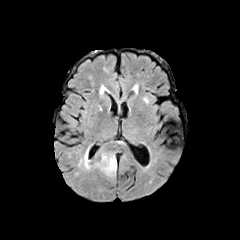
FLAIR MRI.
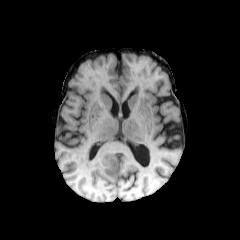
Same slice, T1-weighted MRI.
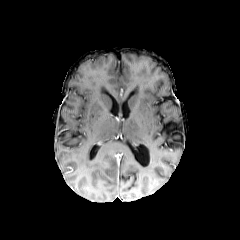
Post-contrast T1-weighted MR.
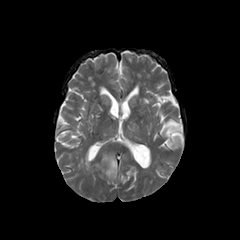
Same slice, T2-weighted MR.
Head.
The edema is at (78,146,116,176). The non-enhancing tumor core appears at (102,151,117,168).